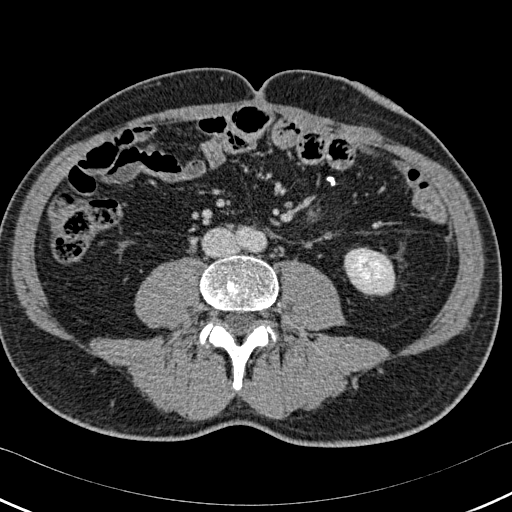 CT scan slice. <segmentation>
  <bone>200:323:275:390, 200:256:278:310</bone>
  <kidney>345:248:394:293</kidney>
</segmentation>